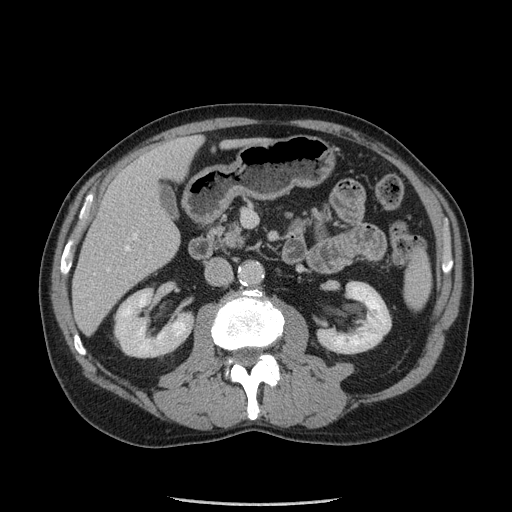 CT
Pancreas — 209:218:247:249.